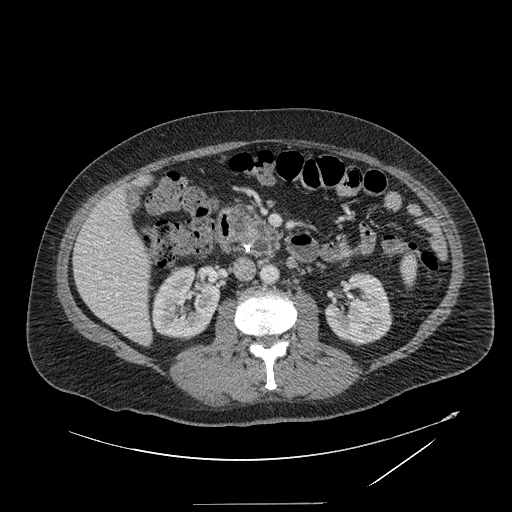

512x512. CT image. Abdomen. pancreas:
  - <box>233,207,280,254</box>
pancreatic_tumor:
  - <box>244,218,259,241</box>